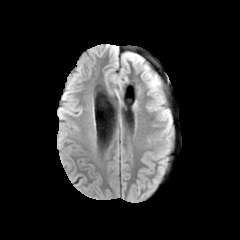
FLAIR magnetic resonance.
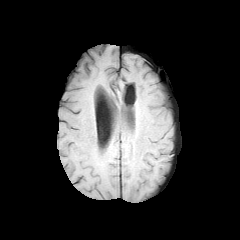
T1-weighted magnetic resonance.
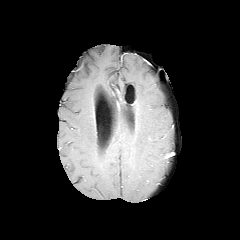
Same slice, post-contrast T1-weighted magnetic resonance.
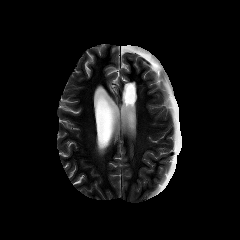
T2-weighted MRI.
Brain.
<segmentation>
  <edema>region(144, 67, 163, 89); region(152, 104, 171, 131)</edema>
</segmentation>